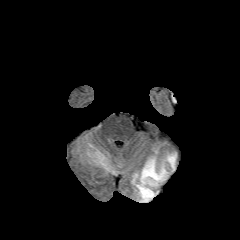
FLAIR MR image.
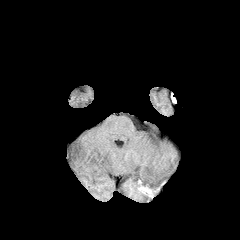
T1-weighted MR.
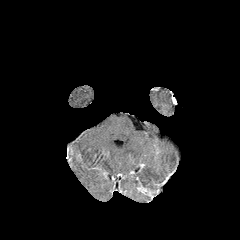
Post-contrast T1-weighted MR.
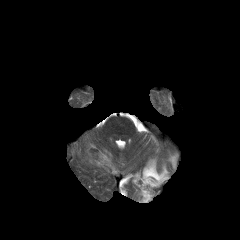
T2-weighted magnetic resonance.
The edema is located at bbox(132, 152, 177, 202).